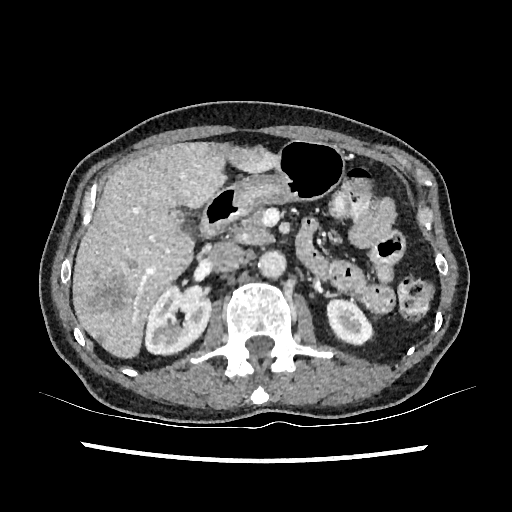

Liver, CT slice
hepatic lesion: left=207, top=143, right=250, bottom=162; left=127, top=260, right=136, bottom=268; left=86, top=275, right=127, bottom=312; left=93, top=270, right=99, bottom=279 | kidney: left=327, top=300, right=371, bottom=343; left=145, top=285, right=211, bottom=353 | liver: left=232, top=147, right=278, bottom=172; left=73, top=143, right=226, bottom=356